Computed tomography. Field of view 350 mm wide, 2.00 mm slice spacing. Abdomen.

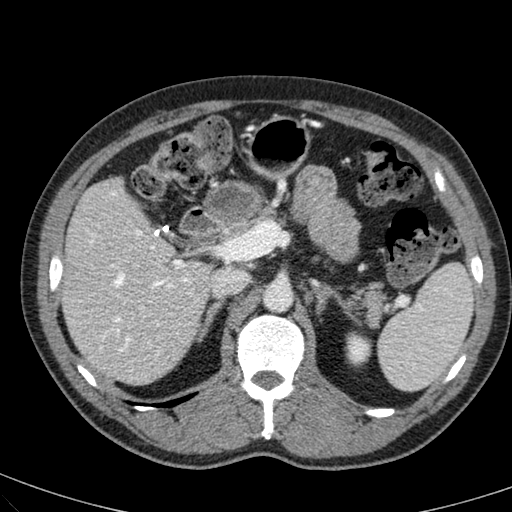 * liver: {"x1": 61, "y1": 180, "x2": 210, "y2": 383}
* kidney: {"x1": 350, "y1": 338, "x2": 367, "y2": 360}